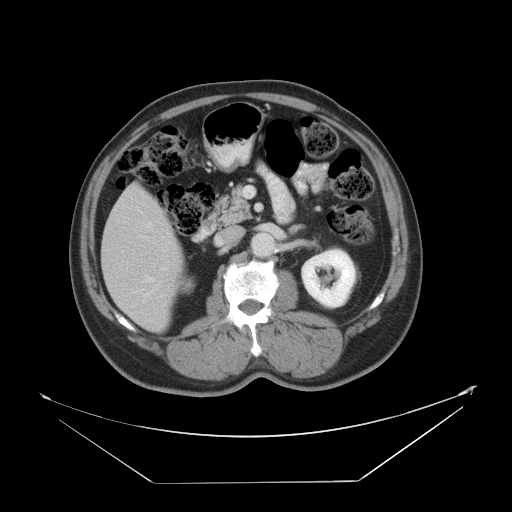
CT

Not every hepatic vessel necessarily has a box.
hepatic vessel: <box>153,236,155,237</box>, <box>144,275,154,282</box>, <box>159,281,161,282</box>, <box>160,229,167,238</box>, <box>137,235,148,238</box>, <box>139,285,156,296</box>